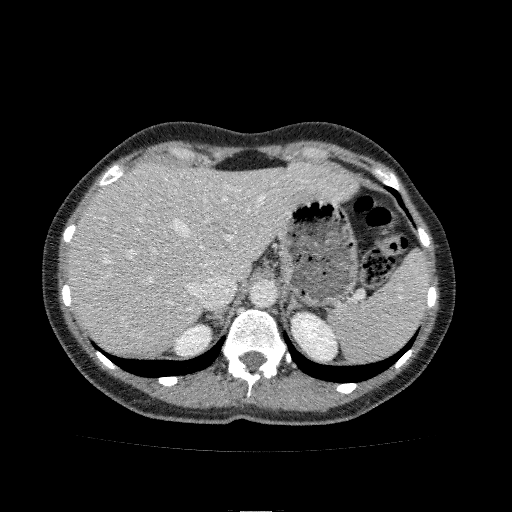 Liver. CT slice.
• liver: <bbox>67, 160, 354, 353</bbox>
• kidney: <bbox>292, 313, 336, 360</bbox>, <bbox>175, 325, 210, 355</bbox>